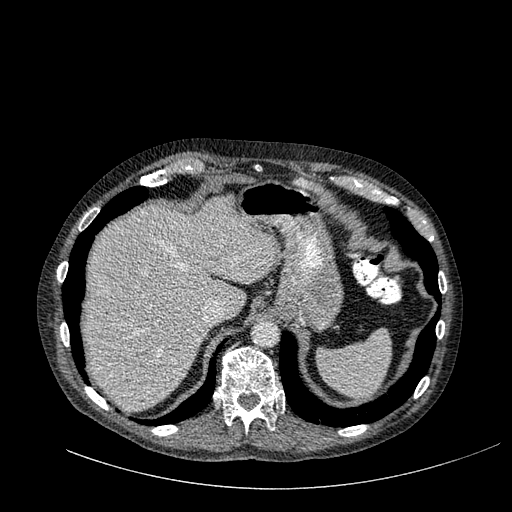 CT scan slice | Abdomen
The liver is bounded by {"x1": 84, "y1": 196, "x2": 276, "y2": 409}.